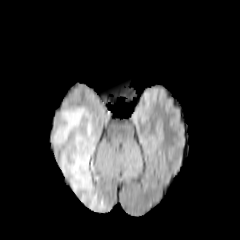
FLAIR MR image.
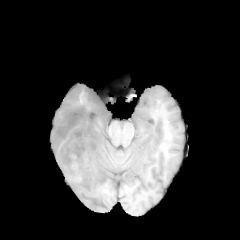
Same slice, T1-weighted magnetic resonance.
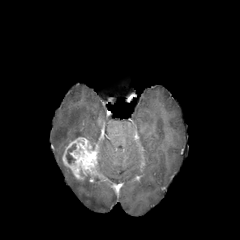
Post-contrast T1-weighted MRI of the same slice.
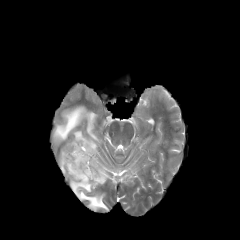
T2-weighted MR.
Non-enhancing tumor core: bounding box [66,143,76,165].
Enhancing tumor: bounding box [62,137,100,182].
Edema: bounding box [52,106,107,210], [75,130,89,139].